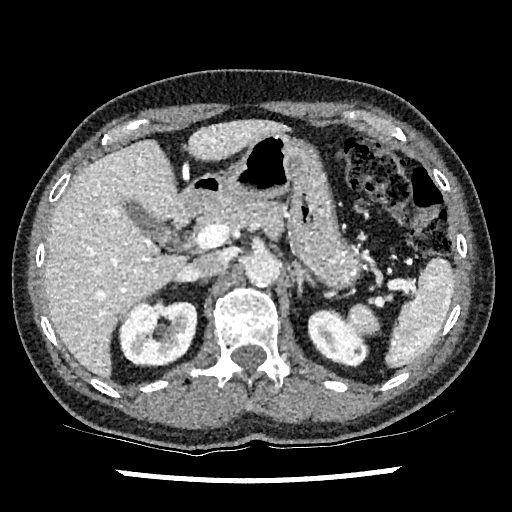 Image size 512x512 | Abdomen | CT image

liver: bbox(189, 120, 288, 160); bbox(45, 140, 186, 377) | kidney: bbox(309, 312, 365, 364); bbox(121, 303, 196, 364)